Slice 42 of 113, Abdomen, CT
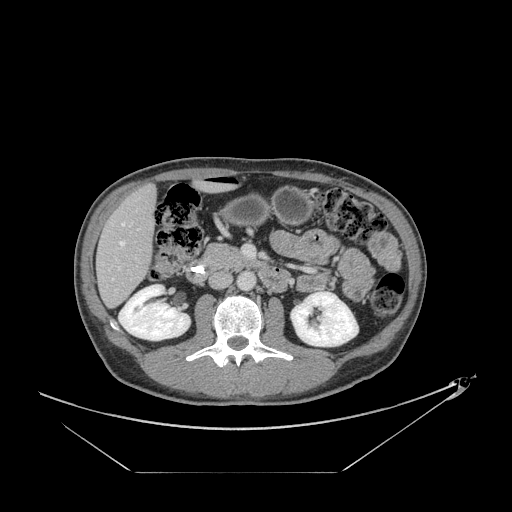 Pancreas — (x1=207, y1=244, x2=240, y2=267).